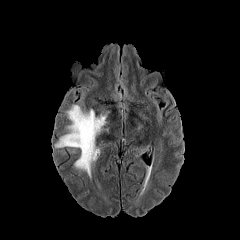
FLAIR MR image.
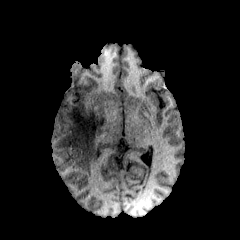
T1-weighted magnetic resonance.
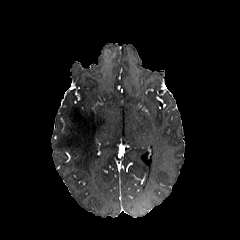
Post-contrast T1-weighted MR.
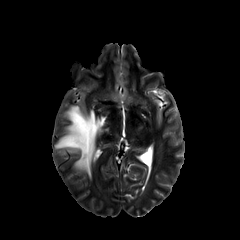
T2-weighted magnetic resonance.
Head
{"edema": ["<bbox>54, 104, 106, 178</bbox>"]}